CT, 512x512 px, Slice 428/896

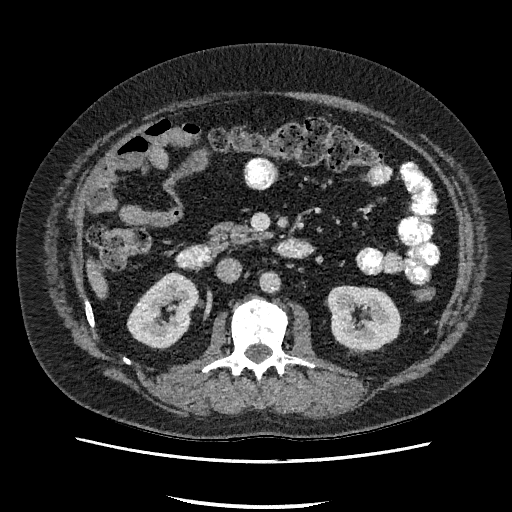
Annotated regions:
- liver: bbox(90, 269, 106, 295)
- kidney: bbox(329, 287, 399, 348); bbox(128, 274, 197, 346)